Slice index 340 | CT 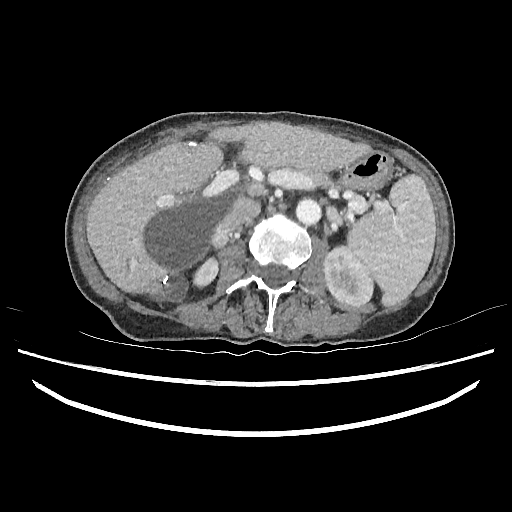 {"liver": ["bbox=[225, 187, 238, 202]", "bbox=[87, 123, 368, 300]"], "liver_lesion": ["bbox=[144, 190, 233, 301]"], "kidney": ["bbox=[195, 259, 218, 284]", "bbox=[323, 245, 372, 304]"]}